Image width 383 mm | CT slice | Slice 25 of 47
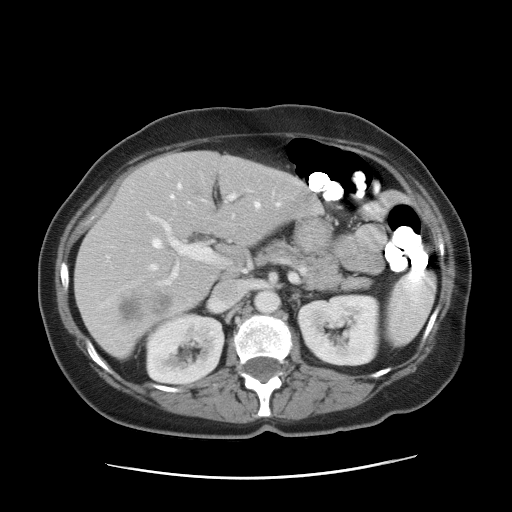

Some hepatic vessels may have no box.
hepatic_vessel:
  - 171 195 173 198
  - 151 265 156 269
  - 153 239 161 247
  - 148 214 223 263
  - 229 194 235 199
  - 276 203 280 206
  - 255 202 259 207
  - 178 184 181 188
  - 159 263 178 285
liver_tumor:
  - 117 279 176 327